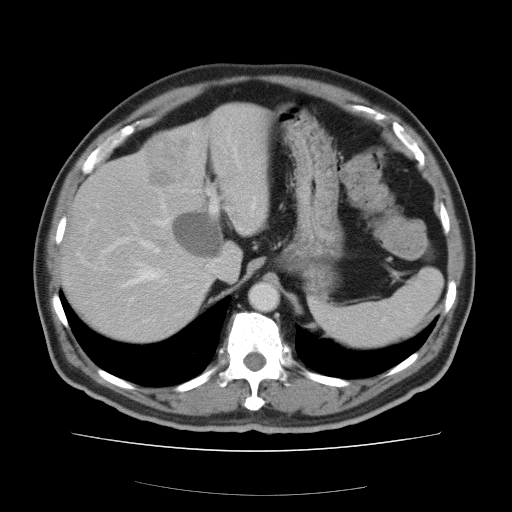
512x512 px; Liver; CT slice
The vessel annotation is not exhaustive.
Segmented structures:
* liver tumor: <box>146,137,188,185</box>
* hepatic vessel: <box>233,147,237,156</box>, <box>154,216,170,226</box>, <box>137,238,159,253</box>, <box>207,190,217,213</box>, <box>162,277,165,281</box>, <box>121,263,159,286</box>, <box>104,266,105,268</box>, <box>100,237,130,258</box>, <box>161,204,166,213</box>